Slice 29/34 | Image size 512x512 | Image width 320 mm | CT slice

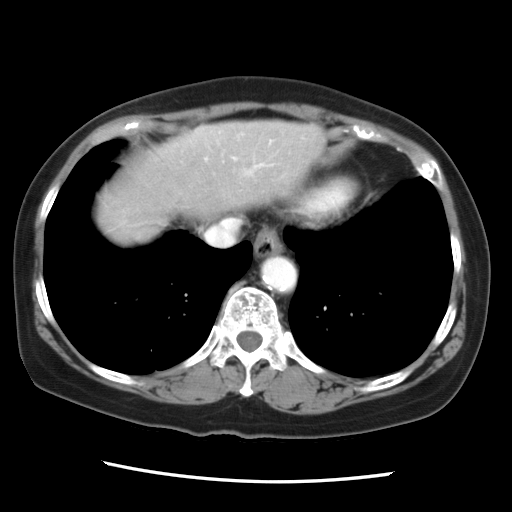
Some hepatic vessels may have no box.
{"hepatic_vessel": ["bbox(205, 219, 238, 244)", "bbox(245, 163, 264, 174)"]}